Head, 240x240 px
FLAIR MR image.
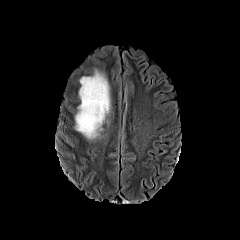
T1-weighted MR image.
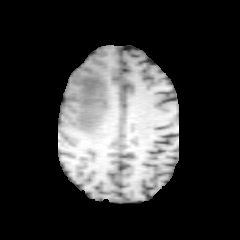
Post-contrast T1-weighted magnetic resonance.
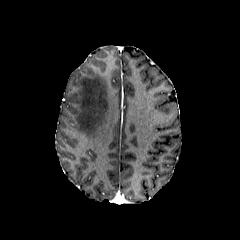
T2-weighted MR.
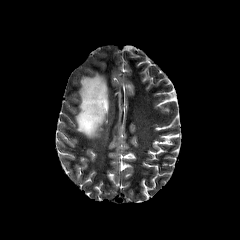
Findings:
• edema: (75, 73, 110, 139)